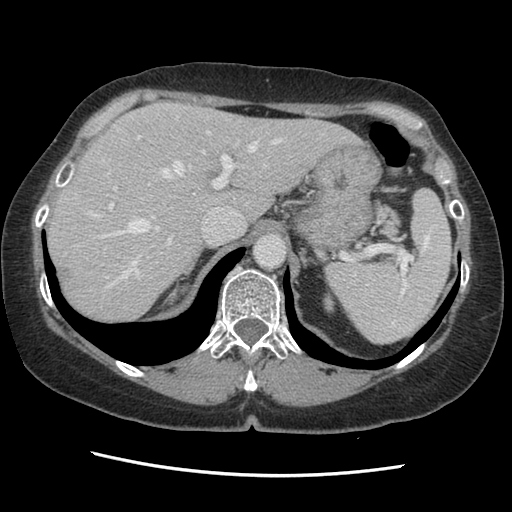 Liver; CT slice
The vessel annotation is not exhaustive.
Most prominent 15 of 18 hepatic vessel regions: (161, 161, 183, 176), (97, 219, 148, 237), (236, 141, 238, 143), (273, 139, 281, 143), (113, 187, 116, 189), (87, 212, 100, 218), (213, 154, 234, 187), (137, 135, 140, 138), (248, 141, 257, 151), (106, 255, 140, 288), (207, 131, 210, 133), (155, 226, 158, 230), (109, 203, 112, 208), (167, 237, 171, 243), (149, 216, 154, 219).